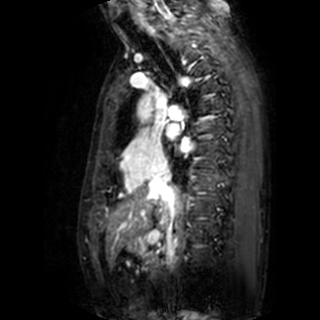
Magnetic resonance; 320x320 px

Annotated regions:
- left atrium: left=166, top=125, right=178, bottom=139; left=181, top=140, right=193, bottom=151